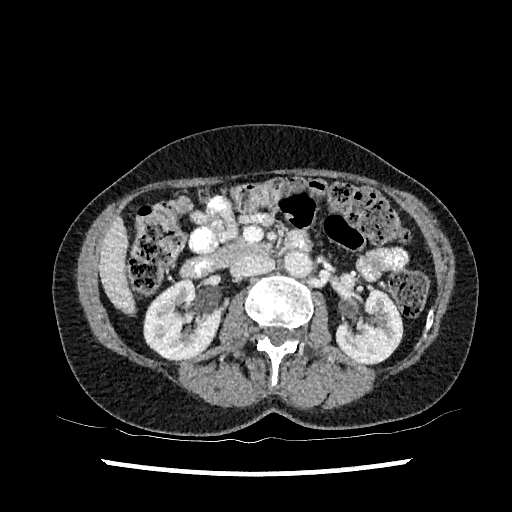

512x512, CT image
2 kidney regions are bounded by box=[336, 290, 402, 363]; box=[144, 280, 219, 359]. The liver is bounded by box=[99, 219, 134, 312].